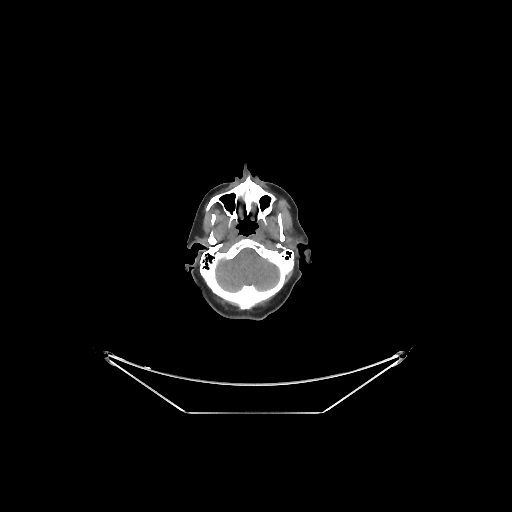
CT image

* brain: x1=215 y1=247 x2=279 y2=292